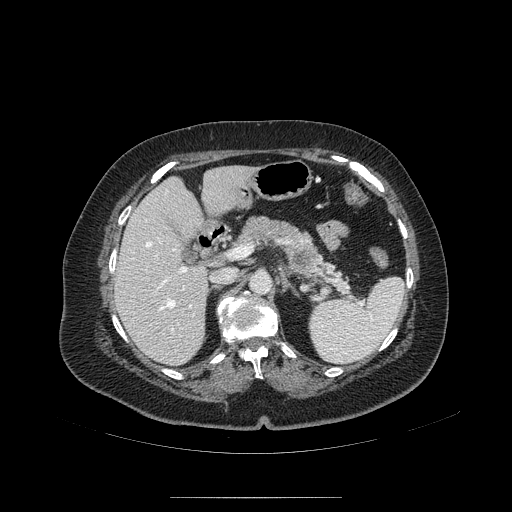

CT scan slice
pancreatic_tumor:
  - [290,245,318,273]
pancreas:
  - [233,215,342,281]